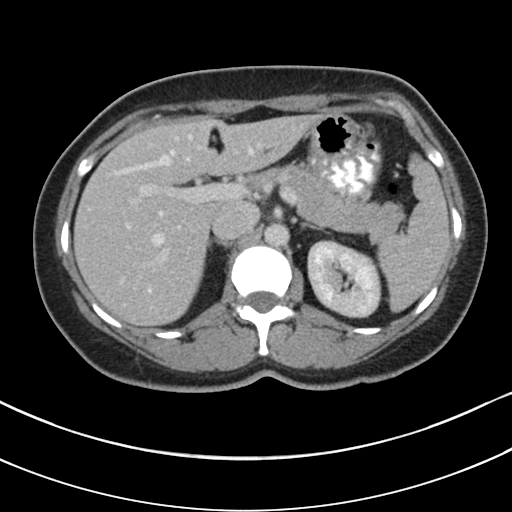

Abdomen; CT image
Pancreas — {"x1": 247, "y1": 164, "x2": 404, "y2": 243}.